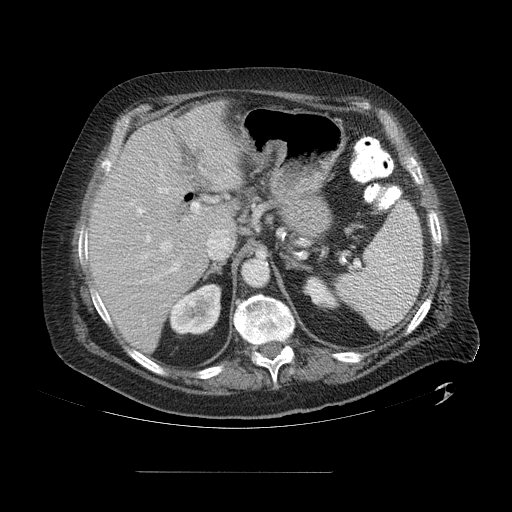 Computed tomography

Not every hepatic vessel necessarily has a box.
11 hepatic vessel regions are bounded by region(181, 244, 183, 247); region(154, 275, 161, 278); region(145, 253, 149, 256); region(137, 208, 143, 215); region(169, 263, 179, 272); region(184, 248, 185, 252); region(146, 233, 150, 241); region(158, 187, 170, 192); region(161, 242, 171, 251); region(201, 169, 205, 171); region(192, 203, 199, 210).